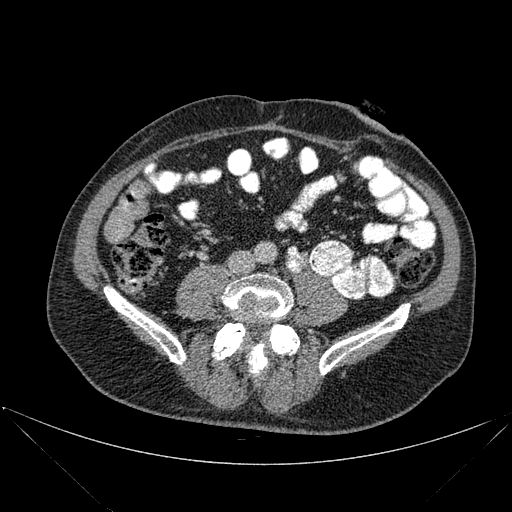

CT slice. <segmentation>
  <bone>[248,344,267,376], [104,287,185,364], [222,274,293,318], [268,324,299,354], [213,323,245,359], [319,303,410,374]</bone>
</segmentation>